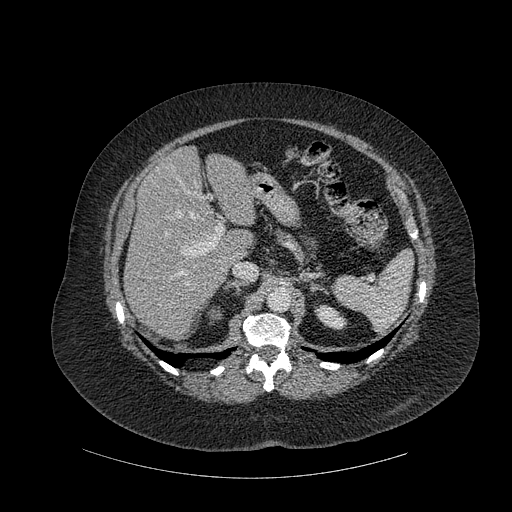
Liver | CT

7 bone regions are bounded by <box>367,349,383,362</box>, <box>116,302,124,322</box>, <box>243,314,291,391</box>, <box>211,366,224,375</box>, <box>419,282,426,301</box>, <box>159,361,178,374</box>, <box>320,362,339,369</box>. 2 liver regions are located at <box>124,145,251,340</box>, <box>207,154,255,225</box>. The kidney is bounded by <box>317,306,343,328</box>. 2 lung regions appear at <box>144,340,232,367</box>, <box>316,331,395,363</box>.